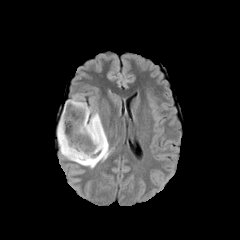
FLAIR MR image.
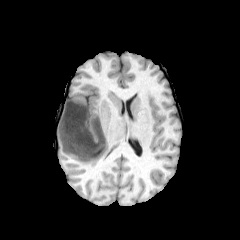
T1-weighted MRI.
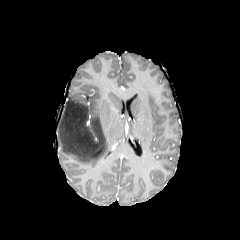
Post-contrast T1-weighted MRI.
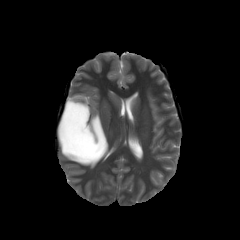
T2-weighted MR.
{
  "non-enhancing_tumor_core": [
    "bbox=[59, 100, 105, 159]"
  ],
  "edema": [
    "bbox=[70, 98, 110, 167]",
    "bbox=[69, 96, 86, 105]",
    "bbox=[57, 121, 69, 159]"
  ]
}